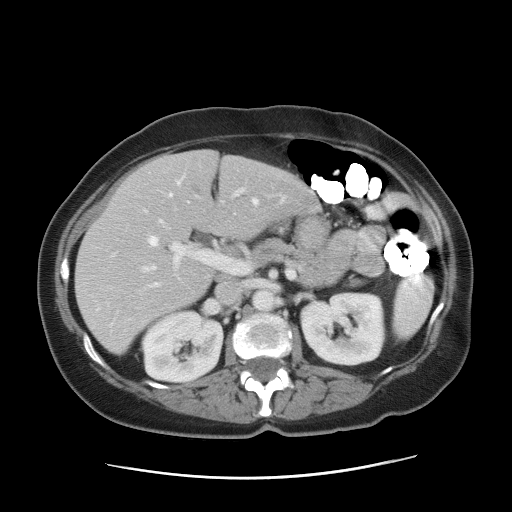 CT image | 512x512
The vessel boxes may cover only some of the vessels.
{
  "hepatic_vessel": [
    "<bbox>149, 237, 157, 245</bbox>",
    "<bbox>235, 189, 243, 195</bbox>",
    "<bbox>159, 220, 162, 222</bbox>",
    "<bbox>143, 266, 155, 271</bbox>",
    "<bbox>177, 177, 183, 184</bbox>",
    "<bbox>145, 210, 146, 212</bbox>",
    "<bbox>253, 199, 257, 204</bbox>",
    "<bbox>150, 283, 158, 287</bbox>",
    "<bbox>171, 242, 248, 276</bbox>",
    "<bbox>173, 272, 177, 277</bbox>",
    "<bbox>281, 196, 284, 202</bbox>",
    "<bbox>170, 194, 172, 196</bbox>"
  ]
}